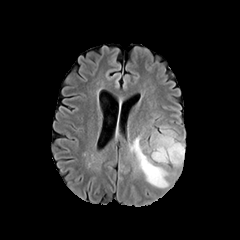
FLAIR MR image.
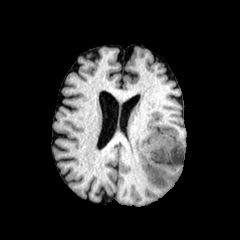
T1-weighted MR image.
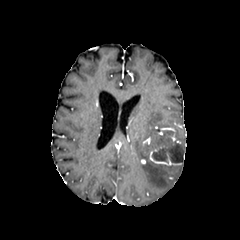
Post-contrast T1-weighted magnetic resonance.
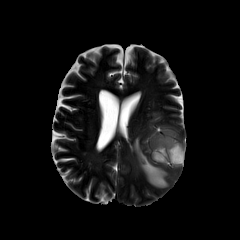
T2-weighted MR image.
Brain
Edema = (x1=150, y1=126, x2=184, y2=163), (x1=131, y1=137, x2=168, y2=187).